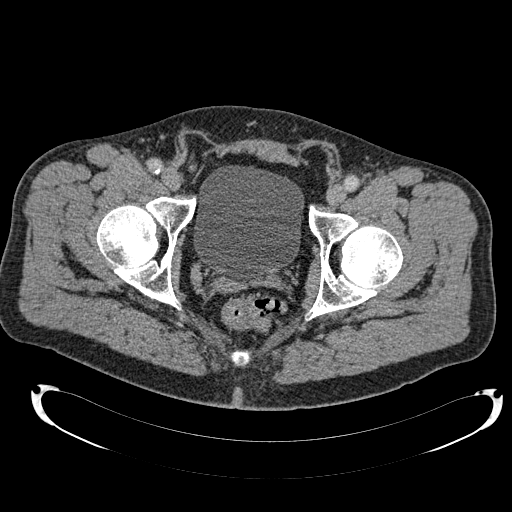
Computed tomography

• urinary bladder: (193,165,304,281)